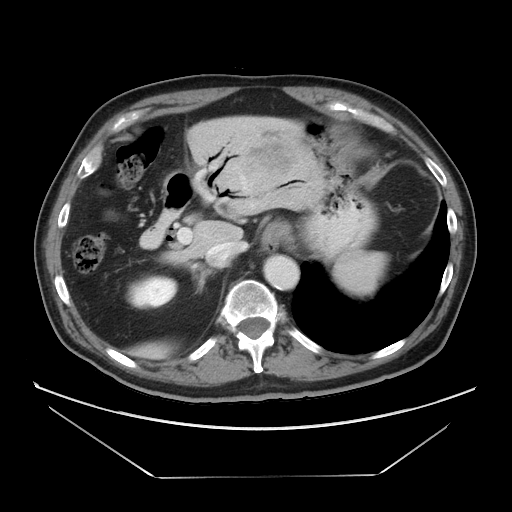
CT. Abdomen.
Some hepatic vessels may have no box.
Annotated regions:
- liver tumor: x1=248, y1=132, x2=297, y2=172
- hepatic vessel: x1=178, y1=233, x2=190, y2=242